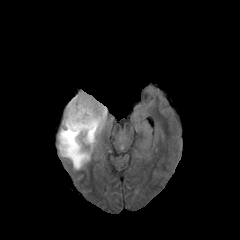
FLAIR magnetic resonance.
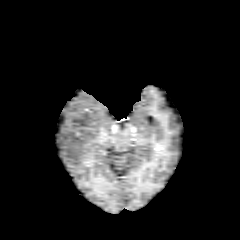
T1-weighted magnetic resonance.
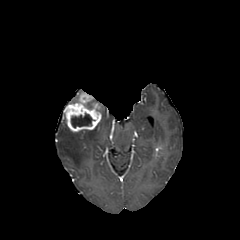
Post-contrast T1-weighted magnetic resonance.
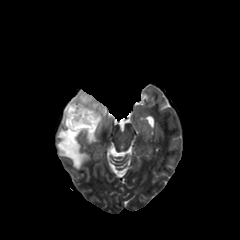
T2-weighted MR.
{"enhancing_tumor": ["[63, 91, 103, 132]"], "edema": ["[58, 104, 107, 169]"], "non-enhancing_tumor_core": ["[70, 114, 94, 128]"]}